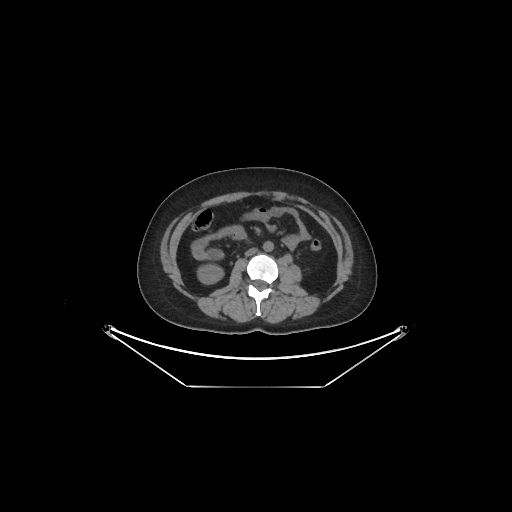 Abdomen; Image size 512x512; CT scan slice

Kidney = [199, 265, 222, 283].